CT; Liver

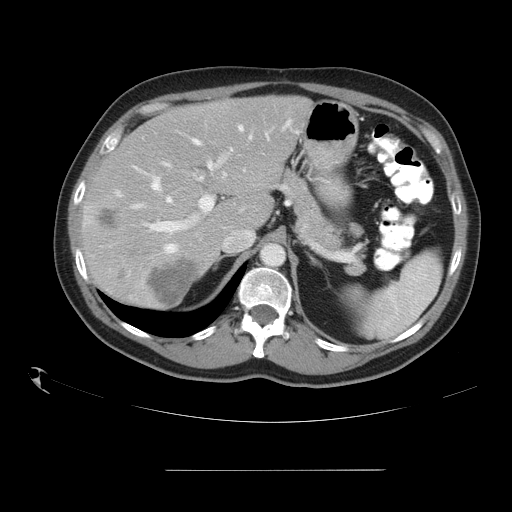
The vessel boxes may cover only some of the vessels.
<segmentation>
  <liver_tumor>[146, 257, 199, 306], [97, 207, 119, 227]</liver_tumor>
  <hepatic_vessel>[166, 196, 171, 201], [243, 169, 245, 170], [199, 196, 212, 210], [145, 221, 186, 232], [198, 176, 202, 180], [193, 139, 199, 144], [284, 119, 290, 127], [249, 136, 251, 138], [230, 147, 232, 150], [132, 204, 141, 208], [266, 133, 267, 137], [152, 177, 159, 189], [224, 172, 226, 175], [208, 161, 212, 168], [238, 125, 242, 130]</hepatic_vessel>
</segmentation>